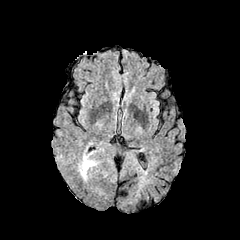
FLAIR MR.
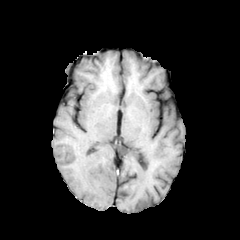
T1-weighted MRI.
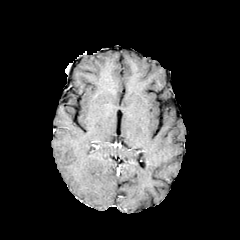
Post-contrast T1-weighted MRI.
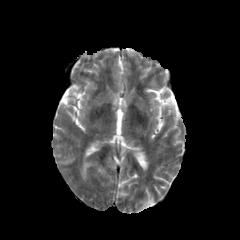
Same slice, T2-weighted magnetic resonance.
Brain
• edema: 81 158 94 178